CT; Liver 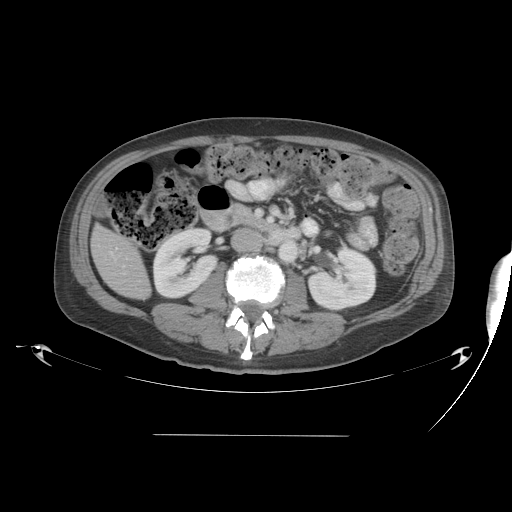
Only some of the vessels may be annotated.
Hepatic vessel — x1=109, y1=251, x2=116, y2=259; x1=123, y1=272, x2=125, y2=274.